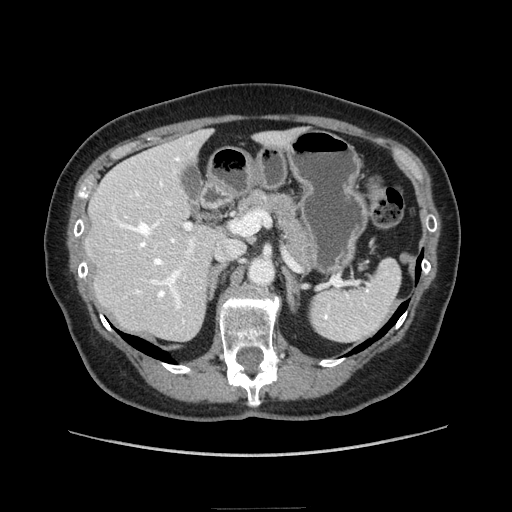

512x512 | CT slice | Abdomen
The pancreas is located at (237,190,315,267).